Liver; CT slice
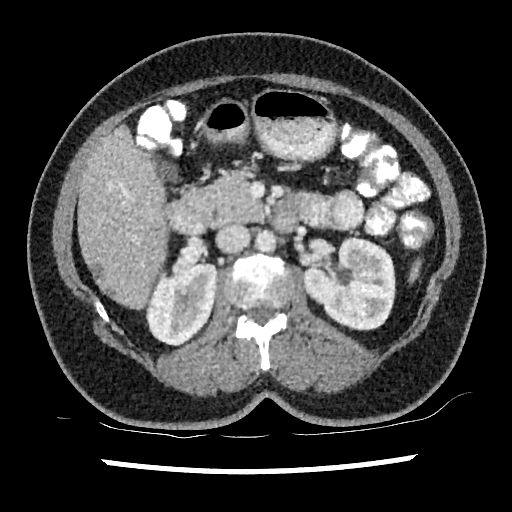

Kidney: (left=305, top=238, right=394, bottom=328), (left=148, top=257, right=216, bottom=344).
Liver: (left=78, top=126, right=165, bottom=306).
Hepatic lesion: (left=160, top=162, right=175, bottom=179), (left=90, top=264, right=105, bottom=279), (left=104, top=288, right=114, bottom=294).